Abdomen. Computed tomography.

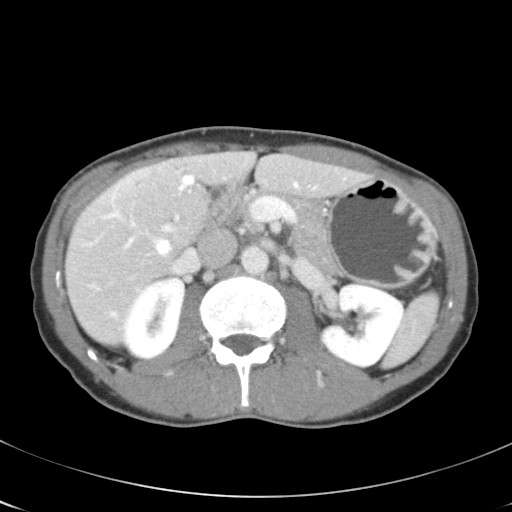
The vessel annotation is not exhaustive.
Hepatic vessel at region(131, 222, 134, 225); region(313, 187, 315, 188); region(295, 183, 297, 187); region(176, 216, 178, 219); region(184, 176, 193, 183); region(157, 240, 169, 252); region(126, 239, 132, 245); region(105, 210, 119, 217); region(163, 225, 170, 230).